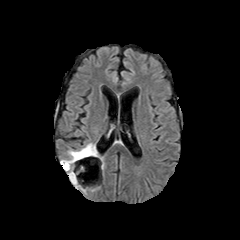
FLAIR magnetic resonance.
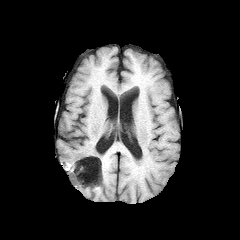
T1-weighted MR image of the same slice.
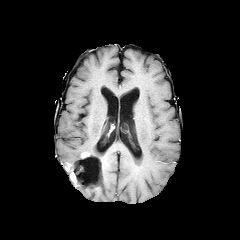
Post-contrast T1-weighted MR.
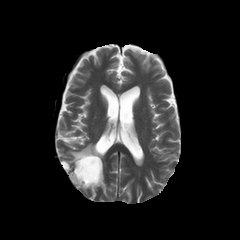
T2-weighted magnetic resonance.
The enhancing tumor is located at (80, 151, 89, 157). The edema is at (61, 142, 103, 168). The non-enhancing tumor core is located at (68, 148, 97, 183).